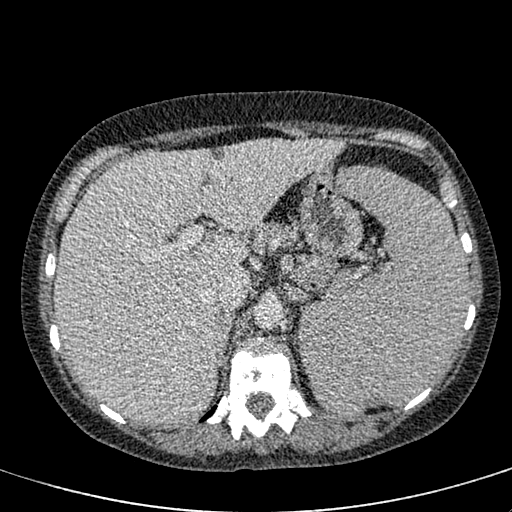 CT scan slice. Liver.

The liver is at l=56, t=139, r=345, b=423.